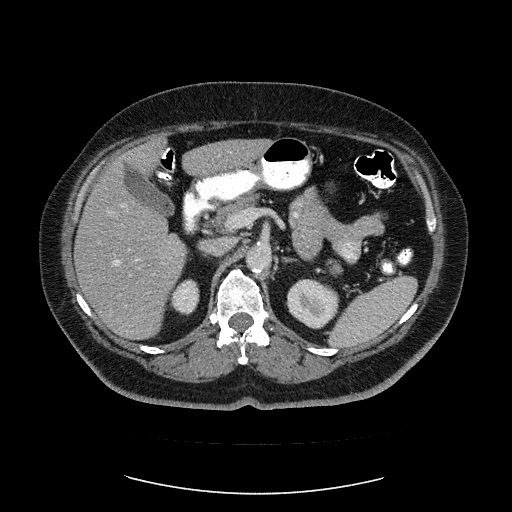

CT scan slice, Image size 512x512
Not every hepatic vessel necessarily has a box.
<segmentation>
  <hepatic_vessel>box(121, 204, 127, 209); box(138, 267, 140, 268); box(204, 177, 212, 179); box(113, 260, 119, 265); box(135, 258, 140, 261); box(118, 294, 120, 297); box(108, 211, 117, 216); box(222, 174, 226, 175)</hepatic_vessel>
</segmentation>